240x240 px
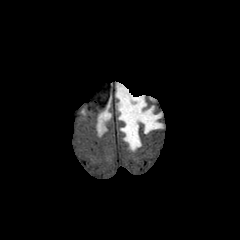
FLAIR MRI.
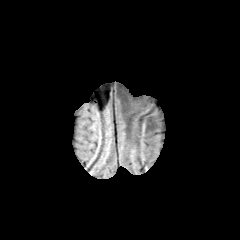
Same slice, T1-weighted magnetic resonance.
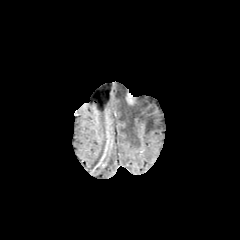
Post-contrast T1-weighted MRI.
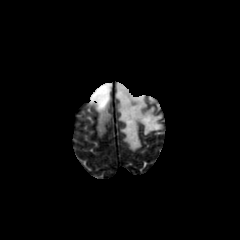
T2-weighted MRI of the same slice.
{"non-enhancing_tumor_core": ["[126, 93, 135, 103]"], "edema": ["[115, 82, 163, 151]"]}